Slice 109/171, CT image, Liver

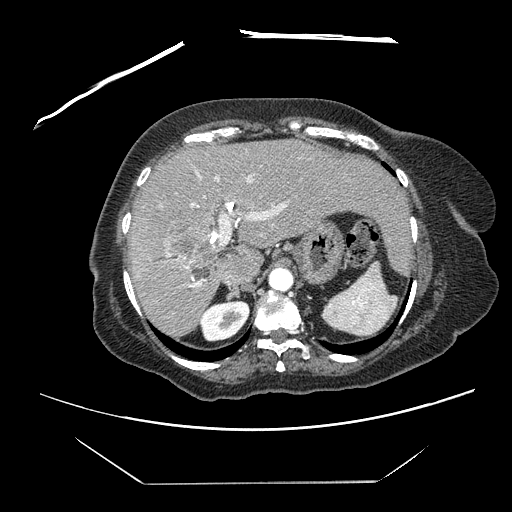 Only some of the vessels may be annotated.
<segmentation>
  <liver_tumor>box=[166, 220, 223, 264]</liver_tumor>
  <hepatic_vessel>box=[215, 177, 219, 181]; box=[204, 196, 205, 197]; box=[246, 203, 286, 220]; box=[218, 210, 239, 244]; box=[225, 204, 226, 206]; box=[185, 265, 188, 267]; box=[194, 280, 202, 286]; box=[190, 203, 198, 206]; box=[247, 177, 250, 181]</hepatic_vessel>
</segmentation>